512x512 px | Abdomen | Computed tomography 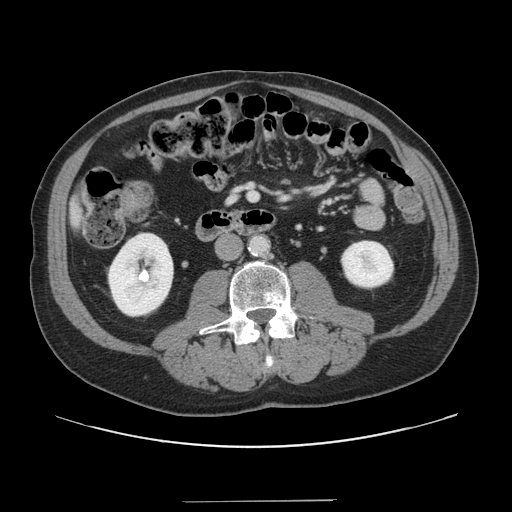

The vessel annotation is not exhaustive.
Hepatic vessel = (249,193,257,199).